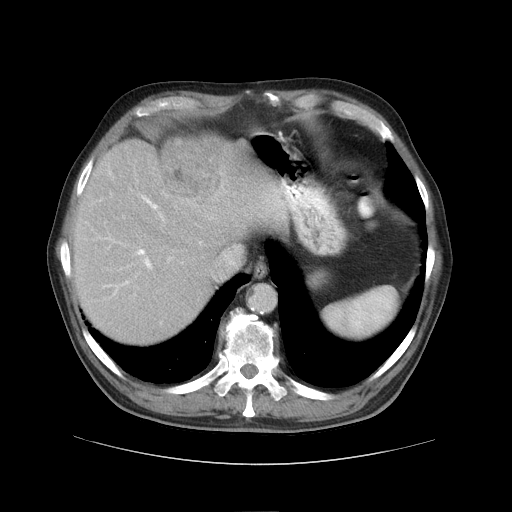
CT; Liver; 512x512
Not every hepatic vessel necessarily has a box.
The liver tumor appears at [161,139,223,202]. 2 hepatic vessel regions are bounded by [142,195,164,221], [137,249,150,268].